FLAIR magnetic resonance.
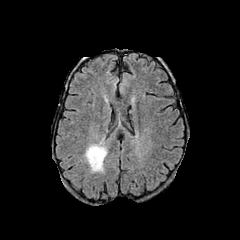
T1-weighted MRI.
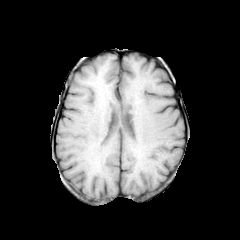
Post-contrast T1-weighted magnetic resonance.
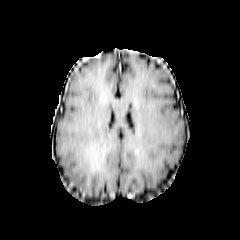
T2-weighted MR image.
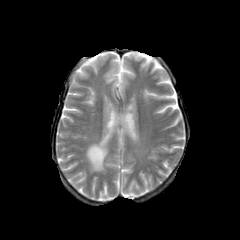
Head.
{"non-enhancing_tumor_core": ["left=91, top=147, right=105, bottom=170"], "edema": ["left=84, top=134, right=111, bottom=173"]}